CT | Slice 361 of 816

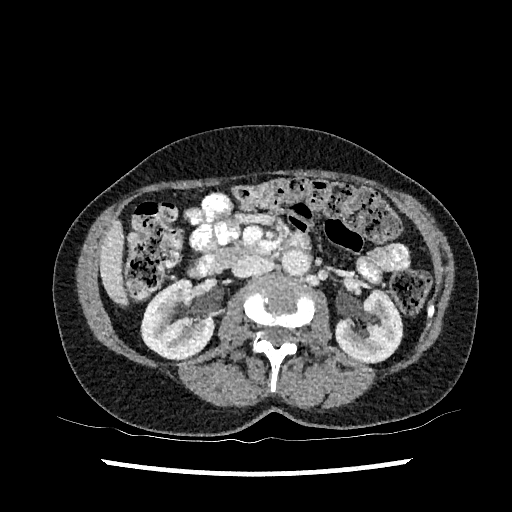

Segmented structures:
• kidney: l=142, t=280, r=213, b=358; l=336, t=291, r=401, b=362
• liver: l=100, t=222, r=125, b=301